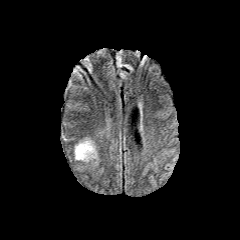
FLAIR MR.
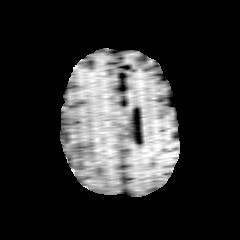
T1-weighted MRI.
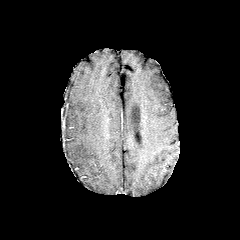
Same slice, post-contrast T1-weighted MR image.
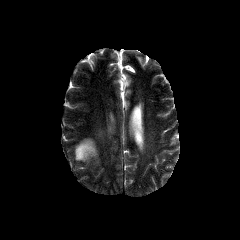
T2-weighted MRI.
240x240 px
{
  "edema": [
    "74,138,98,162"
  ]
}